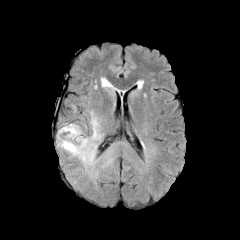
FLAIR MR image.
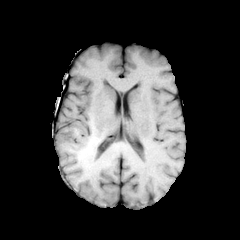
T1-weighted MR of the same slice.
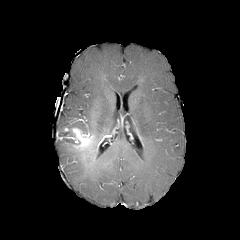
Post-contrast T1-weighted MR image.
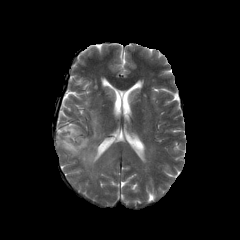
T2-weighted MR image of the same slice.
Brain
Enhancing tumor = (68,127,87,147).
Edema = (101,77,117,96), (56,111,112,177).
Non-enhancing tumor core = (82,131,93,146), (58,124,75,148).